CT. Slice index 37.
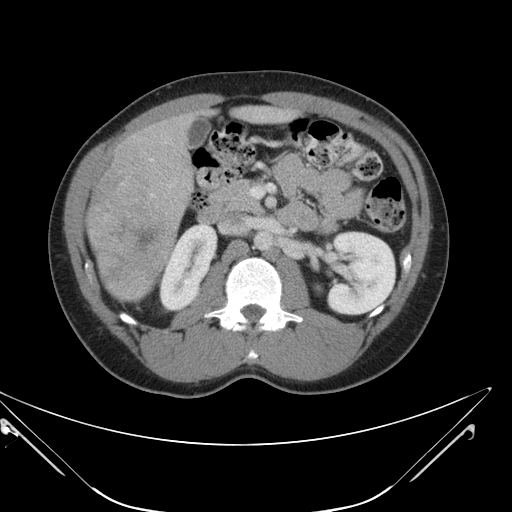

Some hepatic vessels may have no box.
The liver tumor lies within bbox=[97, 203, 176, 300]. The hepatic vessel is bounded by bbox=[169, 185, 171, 187].